Field of view 240x240 mm
FLAIR MR.
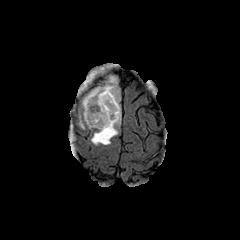
T1-weighted MRI.
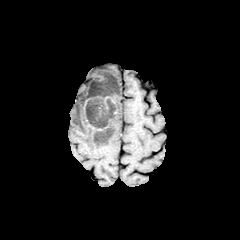
Post-contrast T1-weighted MR.
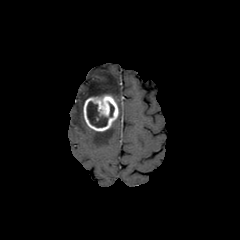
T2-weighted MR image.
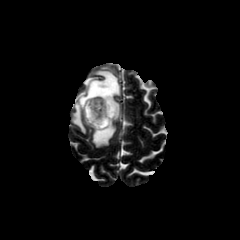
The non-enhancing tumor core appears at rect(87, 101, 107, 127). The edema lies within rect(74, 67, 121, 147). The enhancing tumor appears at rect(83, 94, 118, 131).